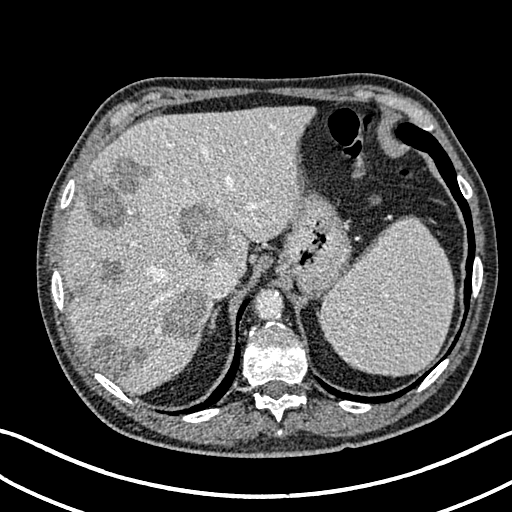
512x512, Abdomen, CT slice
Findings:
• liver: <bbox>64, 107, 316, 393</bbox>, <bbox>198, 313, 207, 330</bbox>
• liver lesion: <bbox>161, 291, 209, 341</bbox>, <bbox>82, 174, 127, 231</bbox>, <bbox>90, 332, 147, 379</bbox>, <bbox>101, 258, 123, 284</bbox>, <bbox>111, 155, 154, 192</bbox>, <bbox>181, 203, 229, 262</bbox>, <bbox>76, 277, 99, 304</bbox>